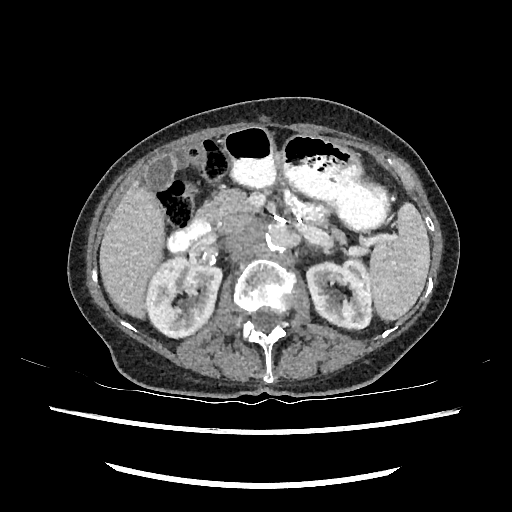
Image size 512x512 | CT scan slice

Liver: bounding box left=100, top=181, right=163, bottom=318.
Kidney: bounding box left=146, top=260, right=221, bottom=337; left=307, top=261, right=370, bottom=328.